CT scan slice. Slice index 93. Abdomen. 512x512 px.
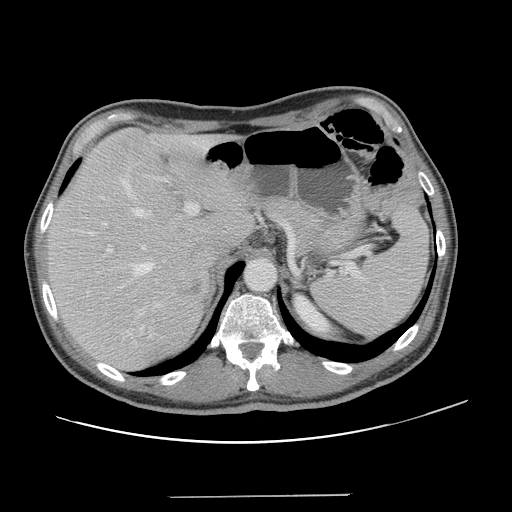
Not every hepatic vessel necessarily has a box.
Annotated regions:
- liver tumor: region(182, 280, 203, 295)
- hepatic vessel: region(103, 223, 106, 226); region(137, 309, 143, 314); region(142, 245, 145, 249); region(139, 326, 142, 331); region(80, 231, 94, 235); region(185, 204, 198, 214); region(149, 334, 151, 337); region(133, 208, 143, 215); region(107, 245, 112, 252); region(149, 211, 151, 213); region(157, 177, 165, 180); region(128, 328, 132, 335); region(154, 304, 160, 307); region(121, 178, 130, 194); region(129, 263, 152, 275)